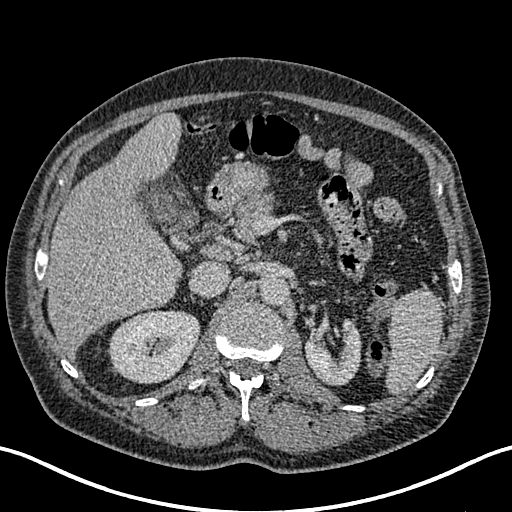
CT. Abdomen.

Liver: bounding box left=47, top=115, right=181, bottom=355.
Liver lesion: bounding box left=58, top=289, right=69, bottom=303; left=59, top=315, right=72, bottom=322.
Kidney: bounding box left=110, top=311, right=199, bottom=382; left=305, top=321, right=359, bottom=384.